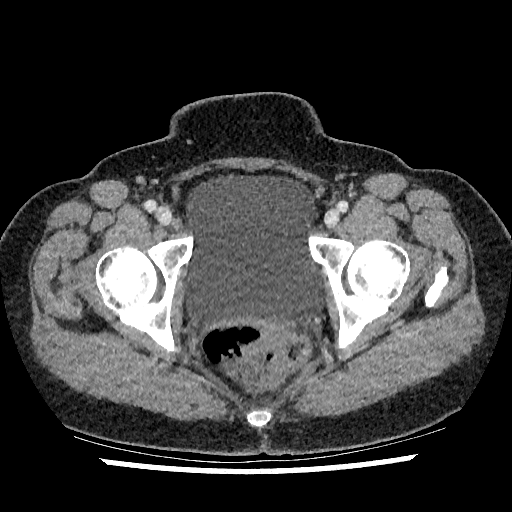
Pelvis | CT scan slice

The urinary bladder lies within l=184, t=174, r=326, b=327.